FLAIR MR.
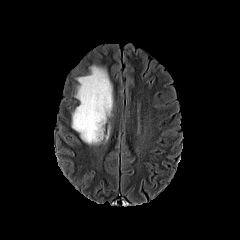
T1-weighted magnetic resonance.
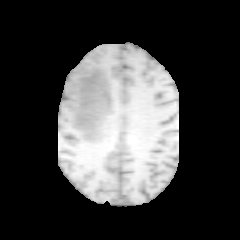
Post-contrast T1-weighted magnetic resonance.
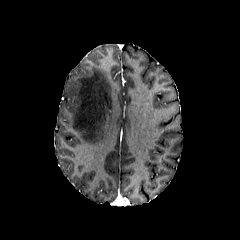
T2-weighted magnetic resonance.
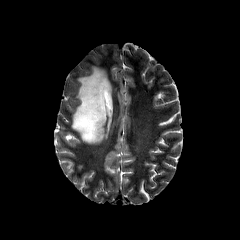
Brain
edema: box=[72, 66, 112, 146]